FLAIR magnetic resonance.
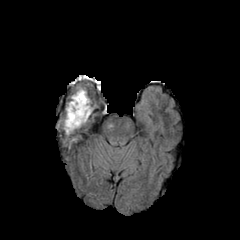
T1-weighted MRI.
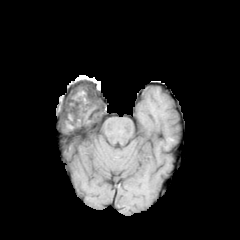
Post-contrast T1-weighted MR image.
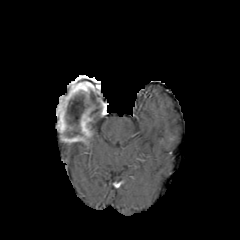
T2-weighted magnetic resonance.
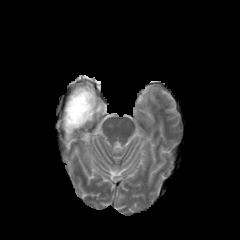
Head
The edema is at bbox(64, 86, 92, 136). The non-enhancing tumor core is located at bbox(68, 100, 86, 124).